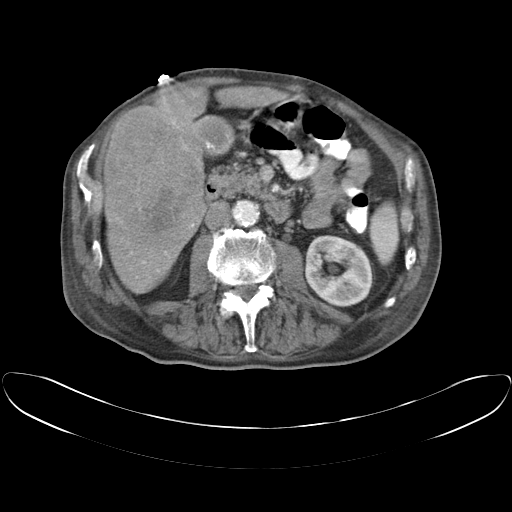 CT image.

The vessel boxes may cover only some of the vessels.
hepatic vessel: <box>164,251,169,256</box>, <box>156,269,159,271</box>, <box>127,242,129,244</box>, <box>177,99,183,102</box>, <box>142,261,144,262</box>, <box>191,225,193,226</box> | liver tumor: <box>105,113,203,247</box>